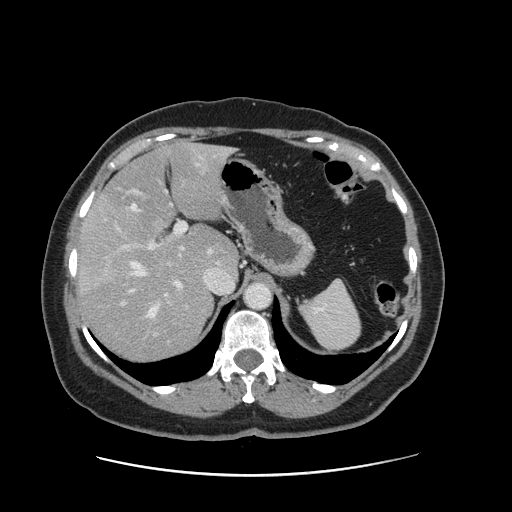
CT image. Liver. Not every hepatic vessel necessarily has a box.
- hepatic vessel: 117, 227, 119, 228; 146, 304, 157, 318; 128, 189, 140, 193; 122, 245, 129, 248; 148, 242, 155, 248; 121, 302, 124, 305; 180, 247, 183, 255; 196, 164, 199, 164; 131, 262, 145, 275; 176, 281, 181, 287; 165, 294, 167, 295; 130, 289, 134, 292
- liver tumor: 117, 277, 129, 286